FLAIR MR.
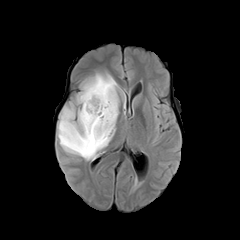
T1-weighted MR.
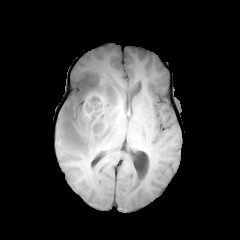
Post-contrast T1-weighted magnetic resonance.
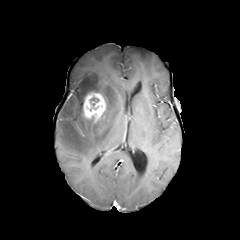
T2-weighted MRI.
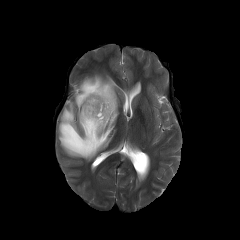
Annotated regions:
* enhancing tumor: l=84, t=93, r=105, b=121
* non-enhancing tumor core: l=89, t=93, r=99, b=111
* edema: l=56, t=73, r=125, b=160